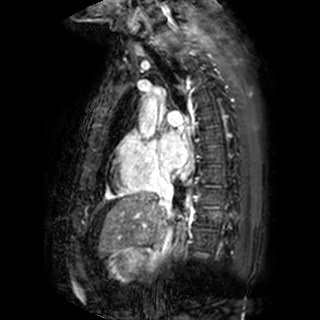
Magnetic resonance. Cardiac. The left atrium is bounded by [160,131,187,168].